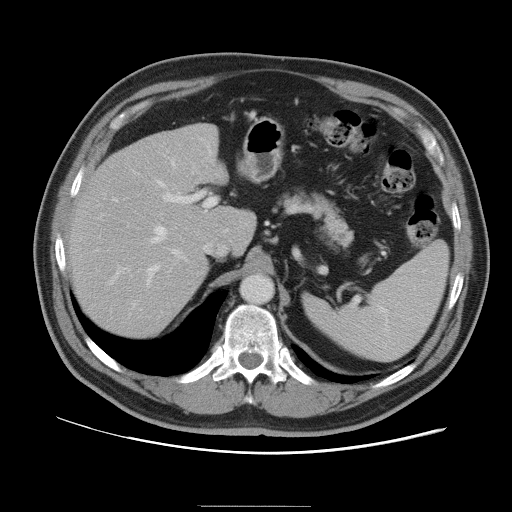 Image size 512x512; Abdomen; CT scan slice
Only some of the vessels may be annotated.
{
  "hepatic_vessel": [
    "165,150,167,154",
    "204,248,207,251",
    "172,249,186,260",
    "151,226,166,242",
    "132,303,135,306",
    "220,247,224,250",
    "107,264,130,284",
    "112,198,117,201",
    "224,229,227,231",
    "147,264,158,286",
    "171,160,174,166",
    "167,248,169,249",
    "158,181,164,186"
  ]
}